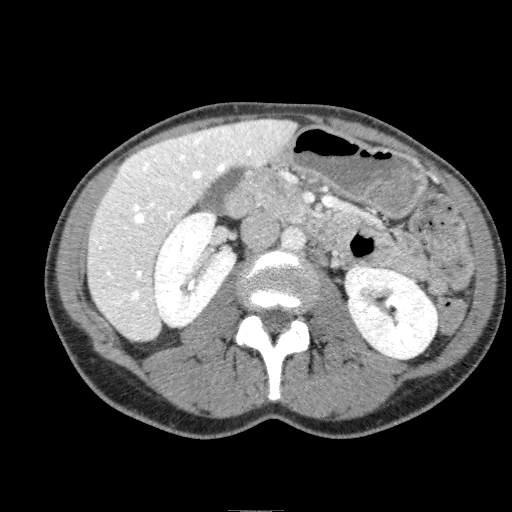 512x512 | CT
Annotated regions:
* kidney: (left=346, top=267, right=437, bottom=358), (left=155, top=213, right=234, bottom=326)
* liver: (left=86, top=118, right=297, bottom=341)